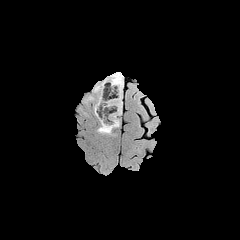
FLAIR MR.
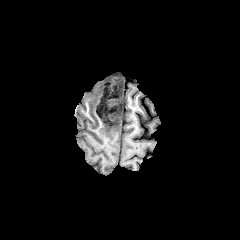
T1-weighted MR image.
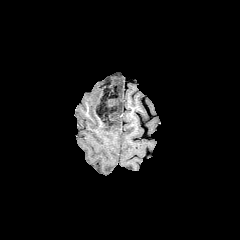
Post-contrast T1-weighted MR image.
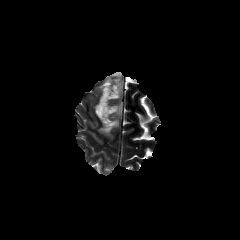
T2-weighted MR image.
Head
Segmented structures:
* non-enhancing tumor core: (x1=99, y1=120, x2=114, y2=132), (x1=114, y1=104, x2=119, y2=118), (x1=96, y1=98, x2=109, y2=117)
* edema: (x1=100, y1=73, x2=123, y2=134), (x1=85, y1=86, x2=103, y2=116)